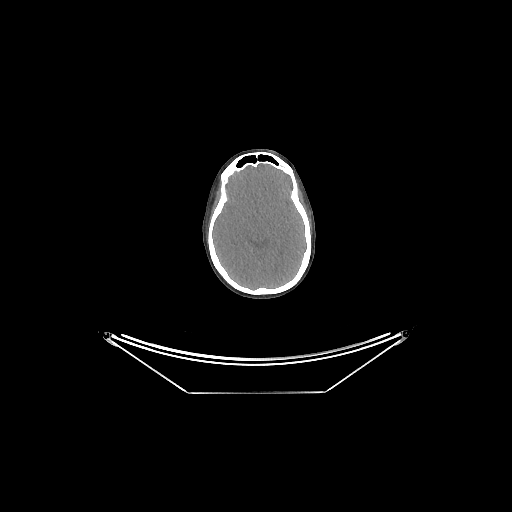
Brain. CT. brain:
  - bbox(212, 165, 306, 289)